Field of view 457x457 mm | Computed tomography 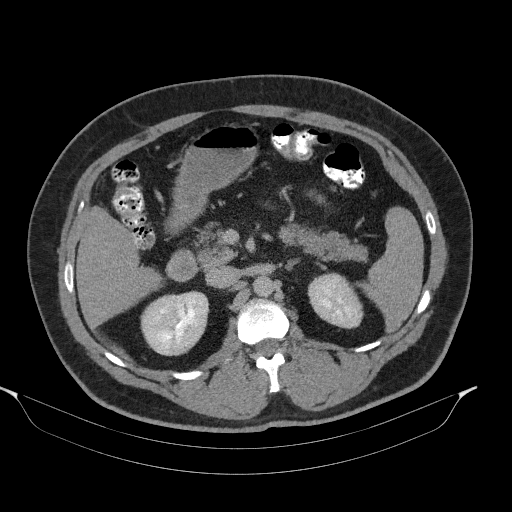
{"pancreas": ["<bbox>192, 223, 230, 266</bbox>", "<bbox>287, 224, 366, 261</bbox>"], "pancreatic_tumor": ["<bbox>280, 226, 290, 243</bbox>"]}